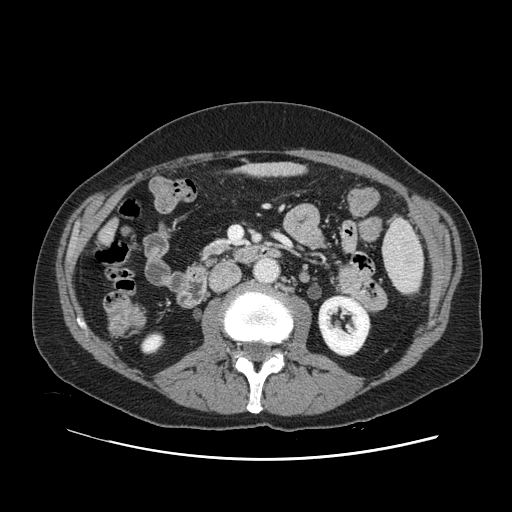 CT image

{"pancreas": ["<bbox>200, 240, 229, 258</bbox>"]}